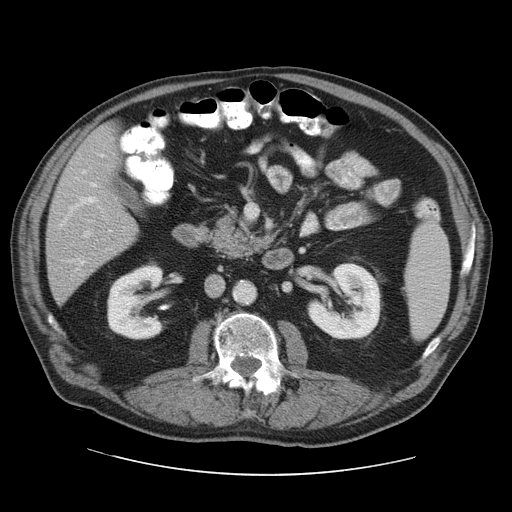

Image size 512x512. CT image.
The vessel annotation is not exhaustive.
Hepatic vessel = <box>91,183,95,186</box>, <box>80,261,83,263</box>, <box>70,197,93,210</box>, <box>100,154,103,155</box>.